MR image. Medial temporal lobe. Slice index 20. 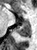 The anterior hippocampus lies within bbox(22, 20, 28, 23). The posterior hippocampus lies within bbox(16, 24, 30, 37).